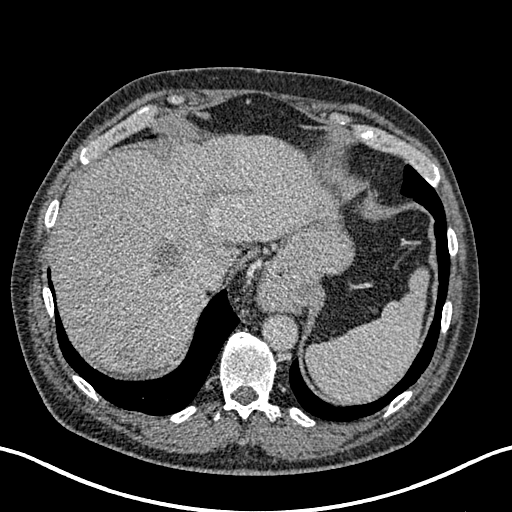

Computed tomography
Annotated regions:
- focal liver lesion: [198, 237, 213, 253], [192, 202, 209, 223], [207, 187, 219, 199], [114, 346, 134, 364], [148, 240, 192, 277], [182, 290, 194, 298]
- liver: [51, 133, 339, 371]